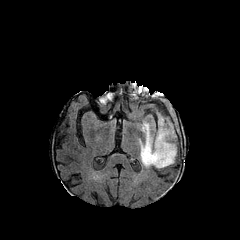
FLAIR MRI.
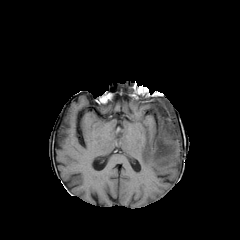
T1-weighted MR.
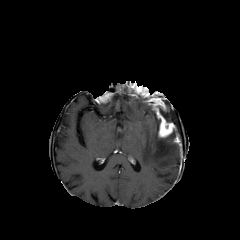
Post-contrast T1-weighted MR image.
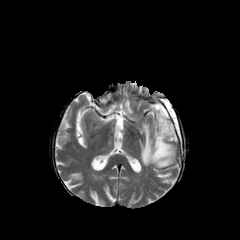
T2-weighted MR.
Enhancing tumor — 152,98,175,137.
Edema — 138,114,176,169.
Non-enhancing tumor core — 160,128,181,145; 151,93,163,103; 157,98,174,122; 150,110,160,136.